CT image. Slice 31 of 46.

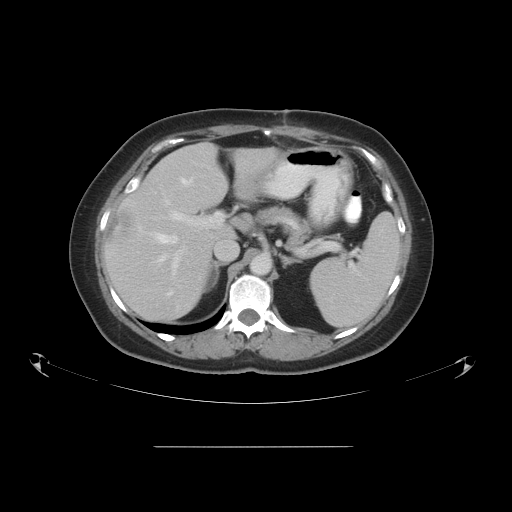

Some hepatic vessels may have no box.
hepatic_vessel:
  - bbox(172, 248, 185, 277)
  - bbox(181, 178, 193, 184)
  - bbox(139, 226, 142, 230)
  - bbox(170, 210, 222, 227)
  - bbox(107, 251, 112, 254)
  - bbox(157, 253, 167, 262)
  - bbox(163, 191, 165, 196)
  - bbox(165, 198, 170, 203)
  - bbox(155, 233, 177, 243)
  - bbox(168, 291, 172, 294)
liver_tumor:
  - bbox(111, 206, 135, 240)